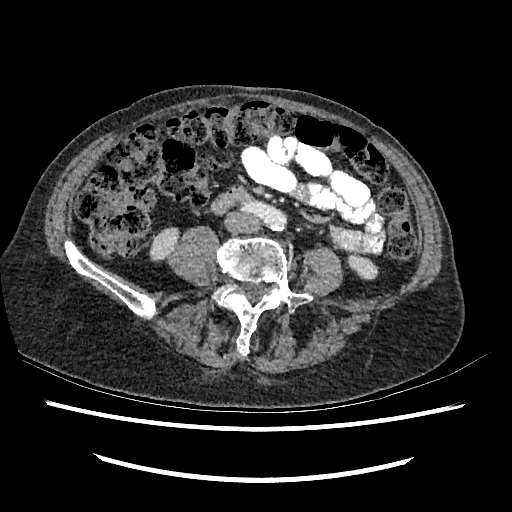
512x512 px, Abdomen, CT slice

<segmentation>
  <kidney>349, 256, 376, 278; 149, 228, 181, 260</kidney>
</segmentation>